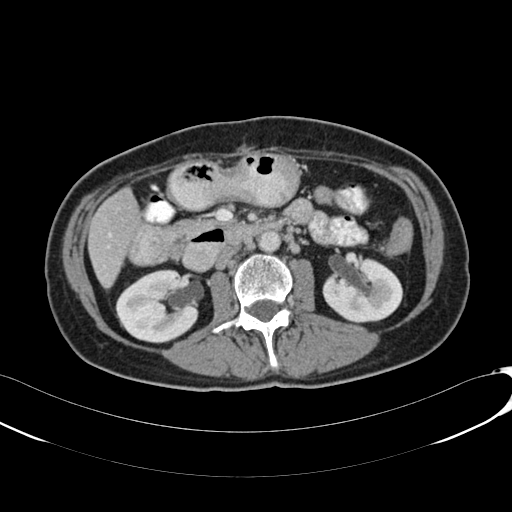
Computed tomography

2 kidney regions are located at x1=323, y1=260, x2=401, y2=321; x1=117, y1=271, x2=196, y2=341. The liver appears at x1=89, y1=188, x2=139, y2=287.